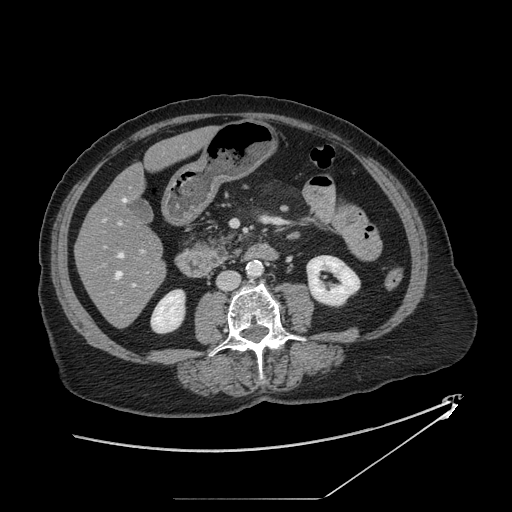 Abdomen. CT slice.

pancreas: rect(206, 238, 230, 265)